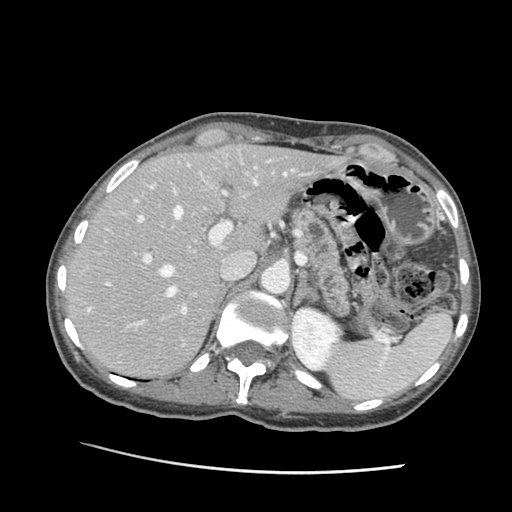 512x512 | CT image | Abdomen
Pancreas: bounding box left=296, top=209, right=349, bottom=314.